Image width 355 mm; Slice 51 of 81; Image size 512x512; CT scan slice
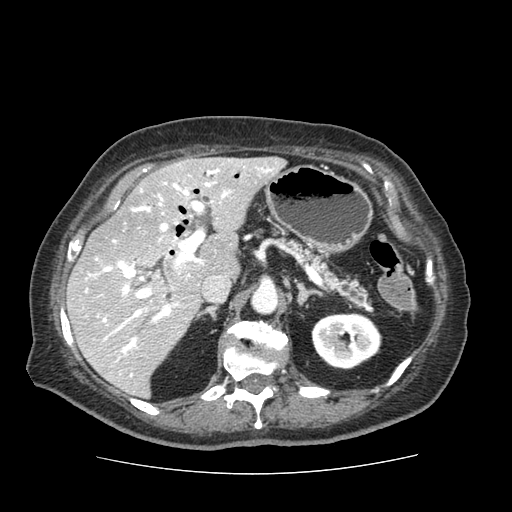

Pancreas at <bbox>284, 241, 370, 308</bbox>.